Field of view 240 mm wide, 1.00 mm slice spacing
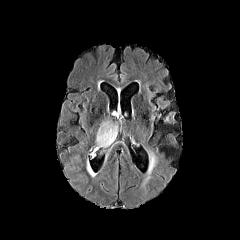
FLAIR MRI.
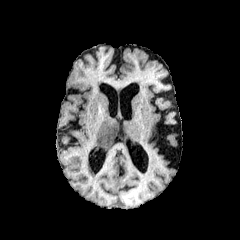
T1-weighted MR.
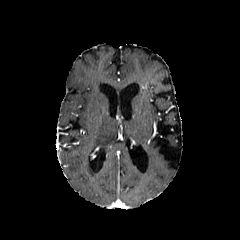
Post-contrast T1-weighted MRI.
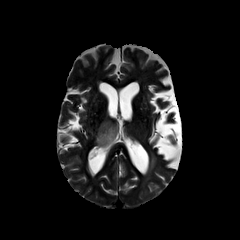
Same slice, T2-weighted MRI.
2 edema regions appear at (95, 122, 117, 147), (86, 158, 96, 177).